Field of view 487x487 mm; CT image; Slice 53/66
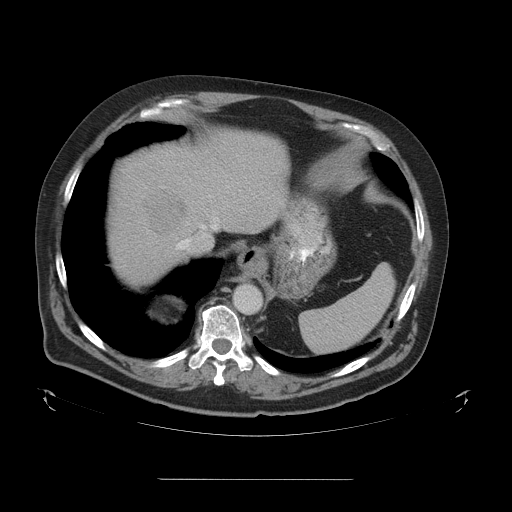

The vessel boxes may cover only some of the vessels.
- liver tumor: 143:188:186:235
- hepatic vessel: 175:223:211:254, 210:209:218:228, 208:195:212:203